Computed tomography; Abdomen; Slice 121/192
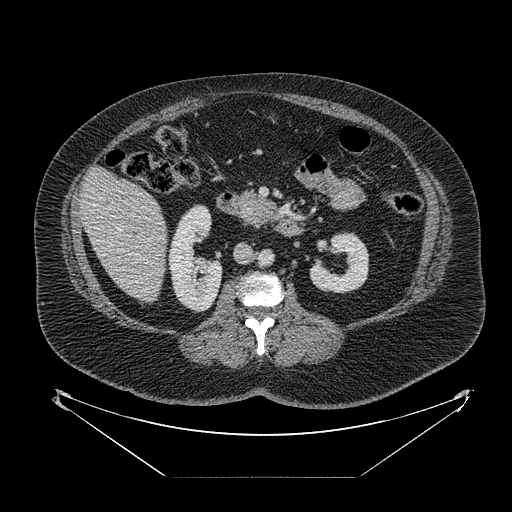 Pancreatic tumor: bounding box <box>246,196,277,222</box>.
Pancreas: bounding box <box>234,192,269,226</box>.